CT scan slice | Abdomen 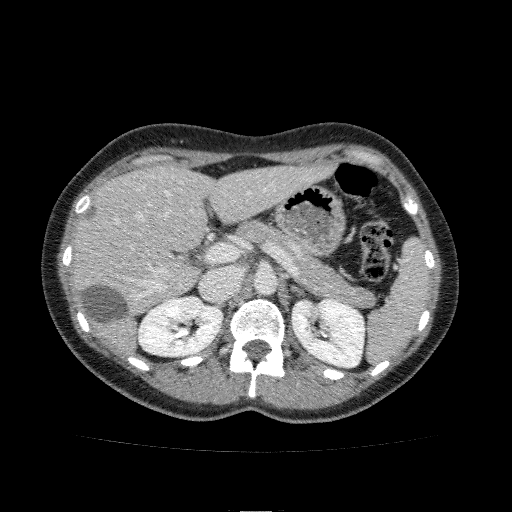

Liver at <box>72,164,333,354</box>.
Kidney at <box>292,299,364,367</box>, <box>138,297,222,356</box>.